Slice index 41. CT scan slice. Image width 470 mm.

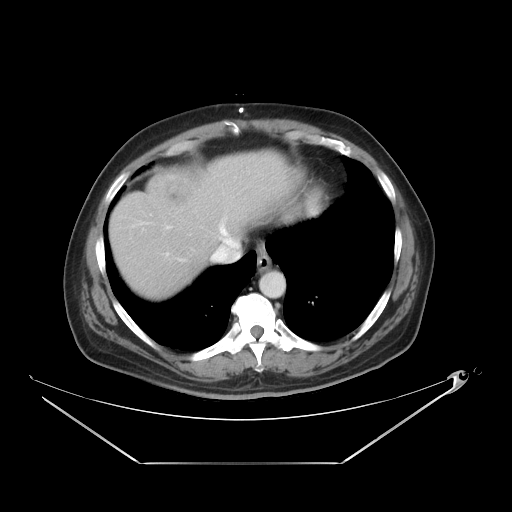
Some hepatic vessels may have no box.
Hepatic vessel: (224,239,227,244), (221,228,225,233).
Liver tumor: (160,172,204,210).